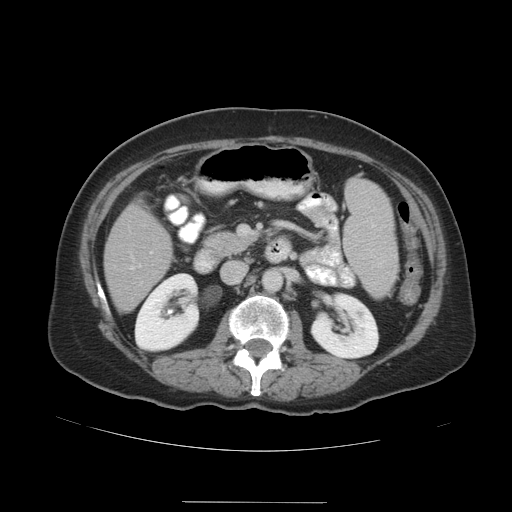
Computed tomography

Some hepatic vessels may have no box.
hepatic_vessel:
  - (138, 265, 140, 266)
  - (150, 252, 152, 253)
  - (130, 267, 134, 268)